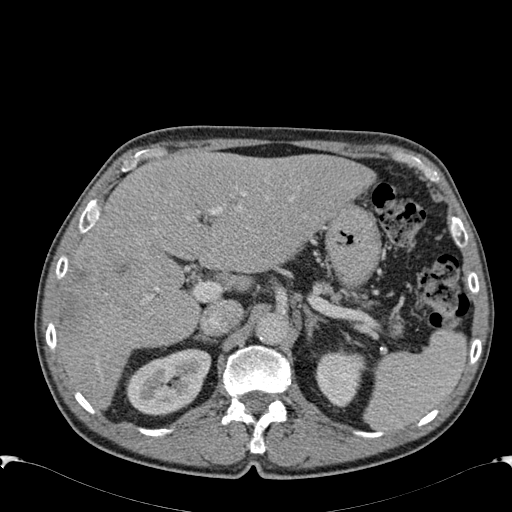
512x512 px. Computed tomography. focal_liver_lesion:
  - bbox=[61, 290, 92, 333]
  - bbox=[68, 268, 87, 284]
  - bbox=[116, 261, 129, 275]
kidney:
  - bbox=[127, 349, 210, 414]
  - bbox=[317, 352, 368, 405]
liver:
  - bbox=[54, 150, 375, 407]